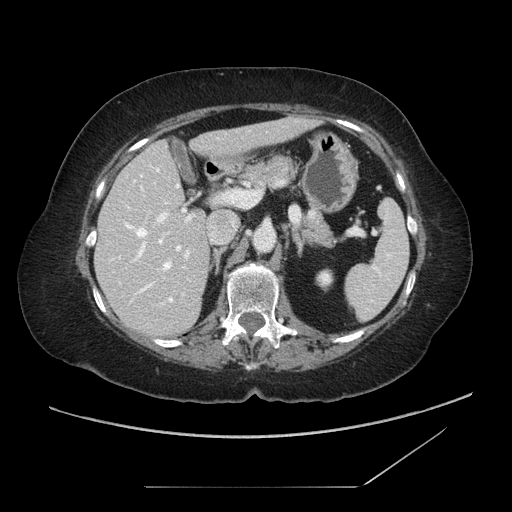
CT slice
2 pancreas regions are bounded by x1=302, y1=197, x2=336, y2=247; x1=231, y1=156, x2=298, y2=191.